CT image; Field of view 344x344 mm; Slice 378 of 836
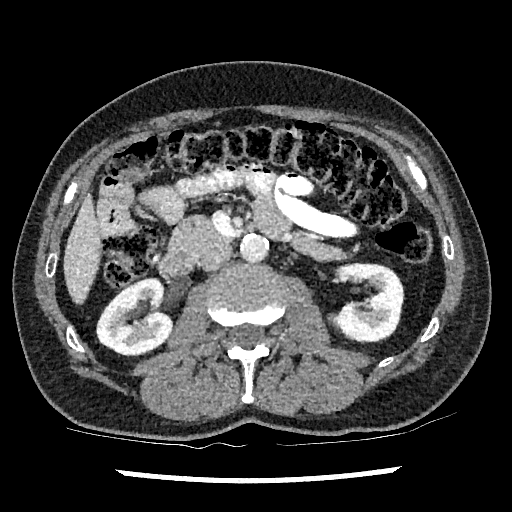
Liver = box(64, 195, 101, 304).
Kidney = box(337, 264, 402, 340); box(97, 279, 171, 354).